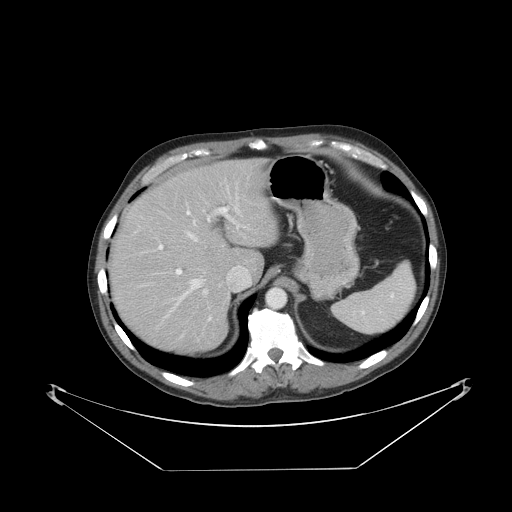

CT slice, Abdomen
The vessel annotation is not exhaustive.
13 hepatic vessel regions are bounded by x1=203 y1=289 x2=207 y2=294, x1=176 y1=268 x2=181 y2=274, x1=203 y1=209 x2=204 y2=212, x1=164 y1=278 x2=204 y2=318, x1=158 y1=244 x2=162 y2=249, x1=207 y1=216 x2=210 y2=221, x1=185 y1=231 x2=197 y2=241, x1=186 y1=202 x2=190 y2=214, x1=208 y1=316 x2=211 y2=320, x1=214 y1=207 x2=243 y2=229, x1=180 y1=334 x2=183 y2=338, x1=193 y1=221 x2=195 y2=224, x1=233 y1=183 x2=240 y2=214.